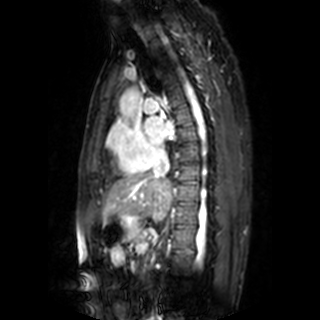 Cardiac. MR image.

Left atrium at <bbox>144, 116, 174, 146</bbox>.